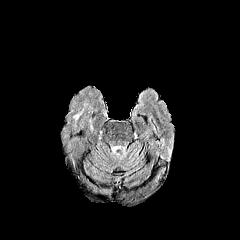
FLAIR MRI.
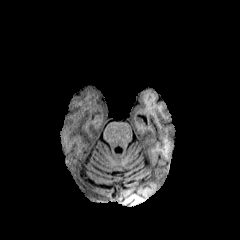
T1-weighted MR image.
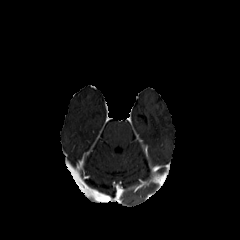
Post-contrast T1-weighted magnetic resonance.
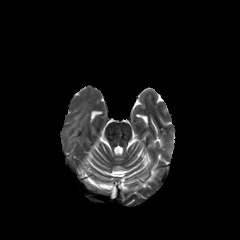
T2-weighted magnetic resonance of the same slice.
Head, 240x240 px
The edema appears at 73,109,83,127.